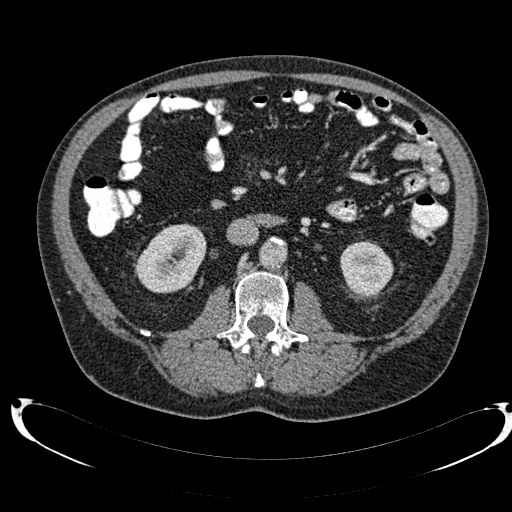
CT slice. Abdomen.
Kidney: bounding box [340,241,393,297], [135,224,205,292].